FLAIR MRI.
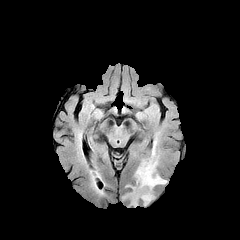
T1-weighted MR.
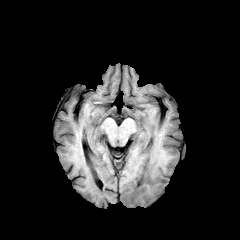
Post-contrast T1-weighted MRI.
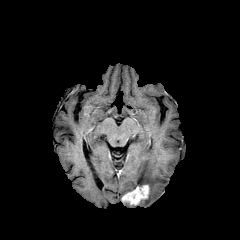
T2-weighted magnetic resonance.
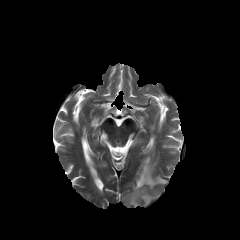
Brain.
The edema is located at (x1=133, y1=140, x2=167, y2=205). The enhancing tumor lies within (x1=122, y1=185, x2=149, y2=205).